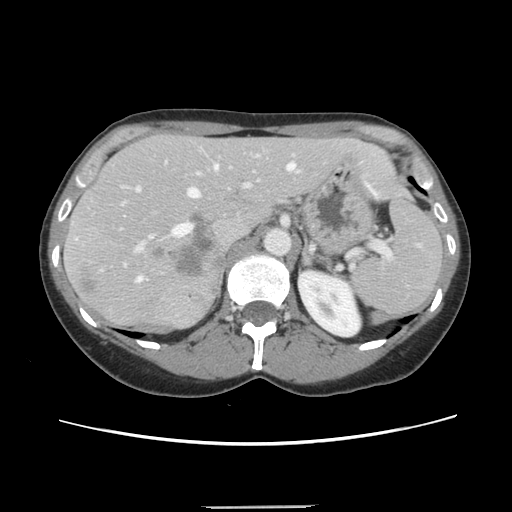

Abdomen. CT.

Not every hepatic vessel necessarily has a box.
liver tumor: l=84, t=283, r=93, b=291; l=181, t=248, r=198, b=269 | hepatic vessel: l=213, t=164, r=217, b=169; l=197, t=172, r=199, b=174; l=244, t=183, r=249, b=186; l=171, t=223, r=191, b=236; l=135, t=187, r=139, b=190; l=287, t=163, r=294, b=171; l=122, t=202, r=124, b=203; l=136, t=243, r=142, b=250; l=256, t=155, r=257, b=156; l=137, t=276, r=145, b=280; l=149, t=235, r=152, b=237; l=187, t=187, r=199, b=197